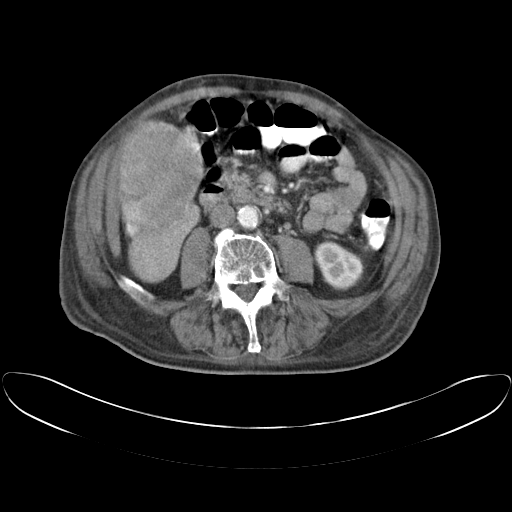

512x512 px; CT image

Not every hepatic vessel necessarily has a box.
hepatic_vessel:
  - l=147, t=270, r=151, b=274
  - l=127, t=215, r=137, b=234
  - l=152, t=263, r=154, b=266
liver_tumor:
  - l=121, t=123, r=198, b=227